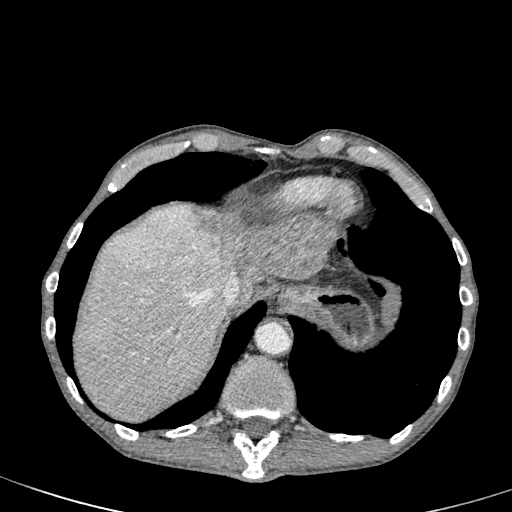 CT image; Image size 512x512
3 liver regions are located at rect(76, 204, 260, 421); rect(244, 217, 254, 224); rect(299, 216, 328, 222). The hepatic lesion appears at rect(193, 207, 331, 281).